Computed tomography | Field of view 400x400 mm
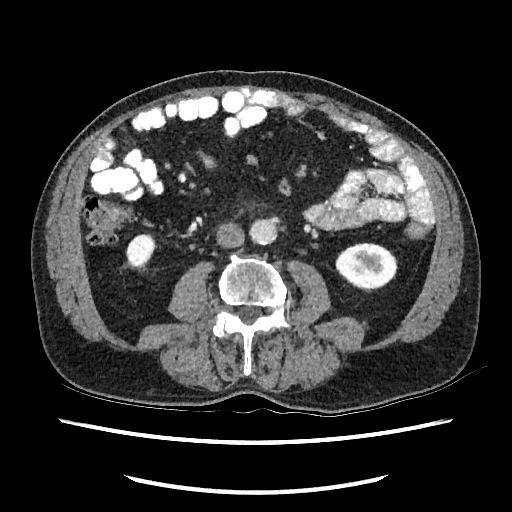

Kidney: bounding box [336, 243, 396, 289], [126, 234, 155, 267].